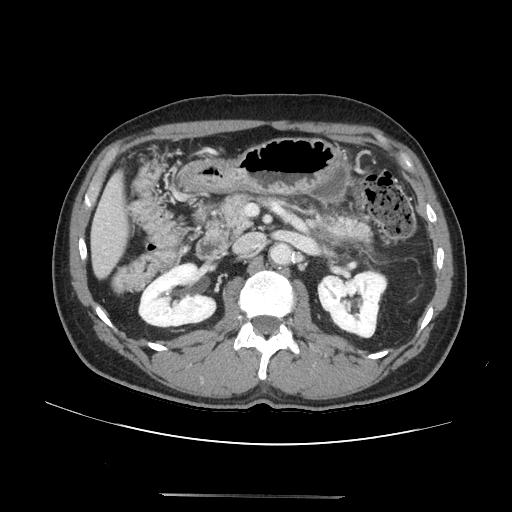
CT image

2 pancreas regions are located at {"x1": 327, "y1": 217, "x2": 371, "y2": 245}, {"x1": 219, "y1": 193, "x2": 253, "y2": 237}. The pancreatic tumor lies within {"x1": 318, "y1": 215, "x2": 345, "y2": 234}.